CT

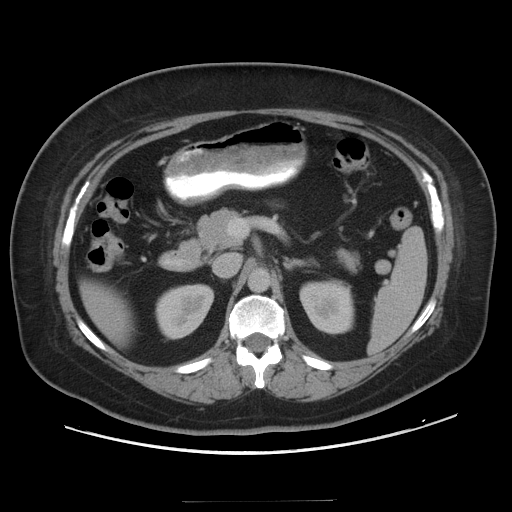
Segmented structures:
* colon tumor: (336,152,364,172)